512x512; CT slice
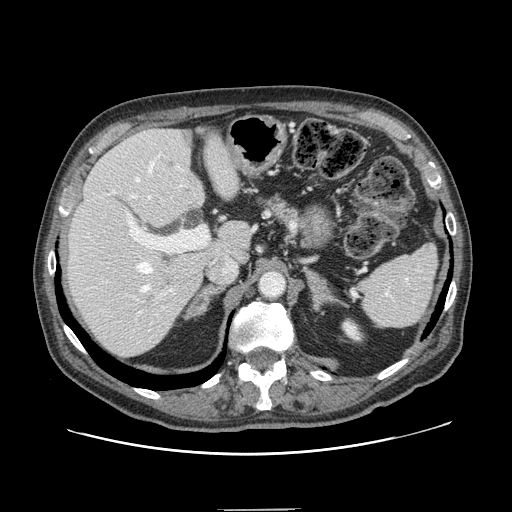 {"pancreas": ["<box>260,193,307,230</box>"]}